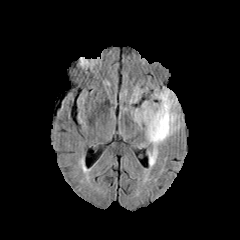
FLAIR MRI.
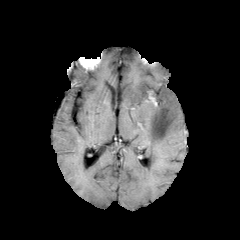
T1-weighted MR.
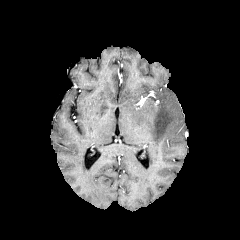
Same slice, post-contrast T1-weighted MR image.
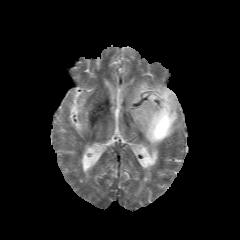
T2-weighted MR.
2 edema regions appear at (left=134, top=86, right=181, bottom=146), (left=134, top=85, right=148, bottom=101).